FLAIR MR image.
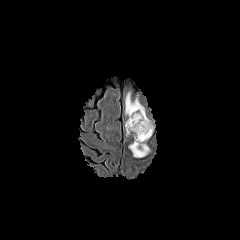
T1-weighted MRI.
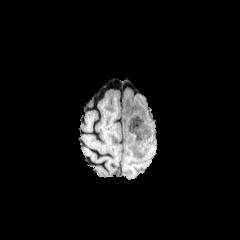
Post-contrast T1-weighted magnetic resonance.
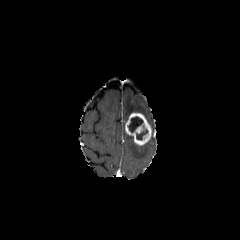
T2-weighted MR image.
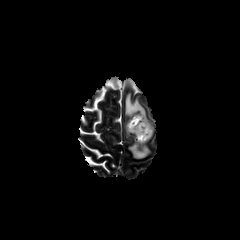
Head | 240x240 px
The enhancing tumor appears at x1=125, y1=112, x2=152, y2=145. The non-enhancing tumor core is located at x1=128, y1=117, x2=147, y2=139. 2 edema regions are located at x1=128, y1=143, x2=149, y2=158; x1=124, y1=93, x2=145, y2=116.